FLAIR MRI.
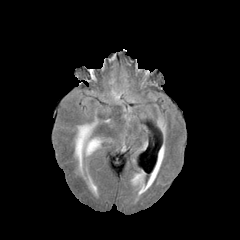
T1-weighted MRI.
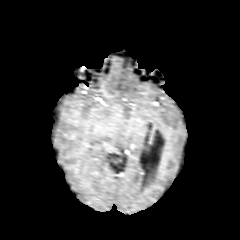
Post-contrast T1-weighted magnetic resonance.
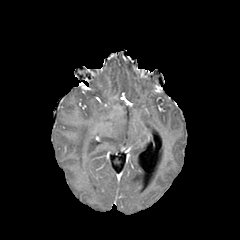
T2-weighted MRI.
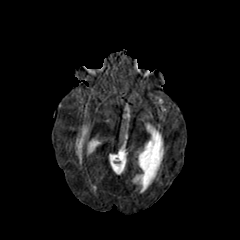
Head
Annotated regions:
• edema: box(76, 125, 92, 167); box(86, 139, 100, 154)